Computed tomography | 512x512 px 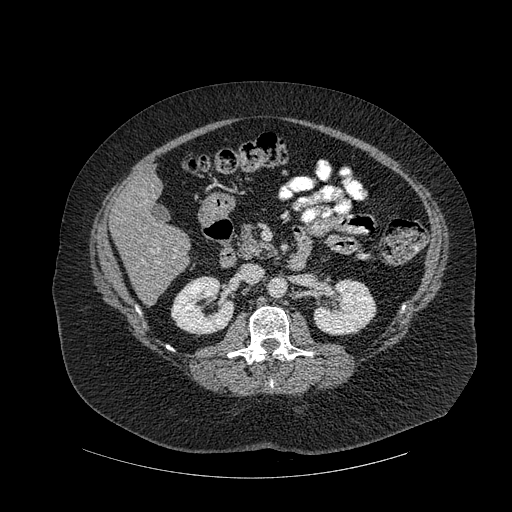
Kidney: bounding box 314:280:375:334, 172:277:233:333.
Liver: bounding box 110:173:190:299.
Bone: bounding box 227:306:312:363.